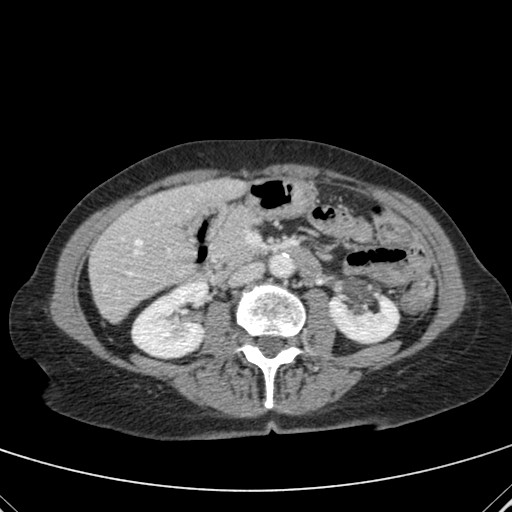
CT scan slice. Liver.
Liver = [89, 178, 245, 320].
Kidney = [330, 297, 398, 342], [133, 282, 206, 357].